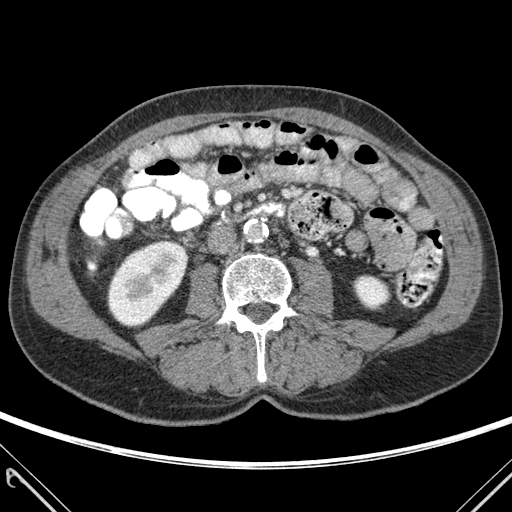
Image size 512x512. Abdomen. CT image.

{
  "bone": [
    "box(218, 254, 295, 381)"
  ],
  "kidney": [
    "box(356, 277, 386, 306)",
    "box(109, 242, 185, 324)"
  ]
}